CT scan slice | Image size 512x512

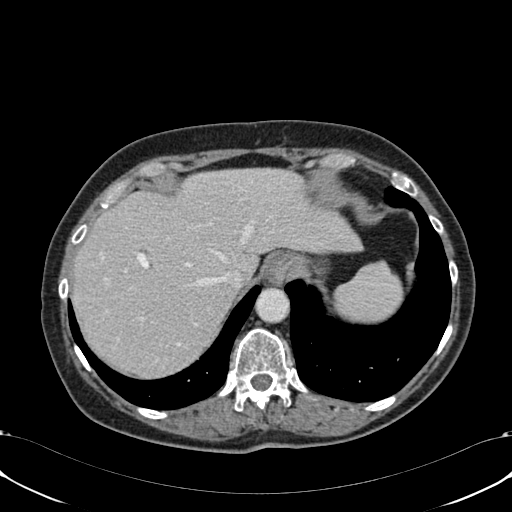 Liver: 72,168,360,375.